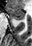

Magnetic resonance

{
  "anterior_hippocampus": [
    "l=9, t=8, r=24, b=19"
  ]
}